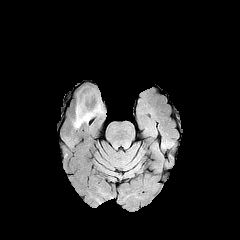
FLAIR MR image.
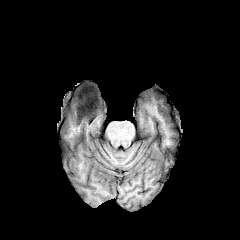
Same slice, T1-weighted magnetic resonance.
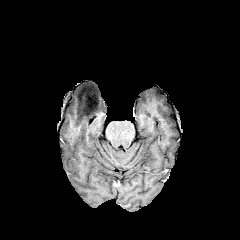
Post-contrast T1-weighted MR.
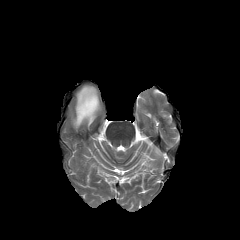
T2-weighted MR image of the same slice.
Head
edema:
  - box=[72, 98, 104, 129]
non-enhancing_tumor_core:
  - box=[83, 98, 97, 114]